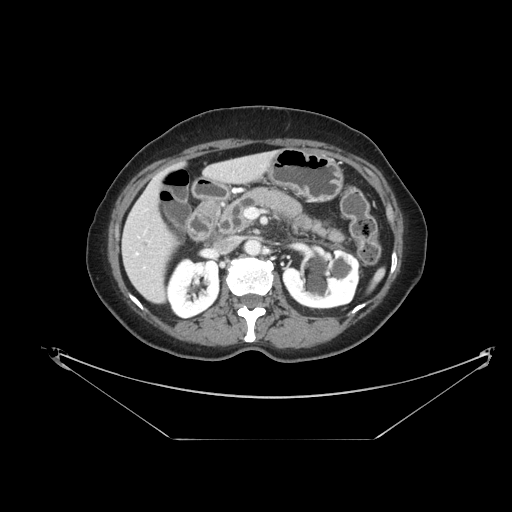
CT slice
The pancreas appears at bbox(221, 187, 345, 245).